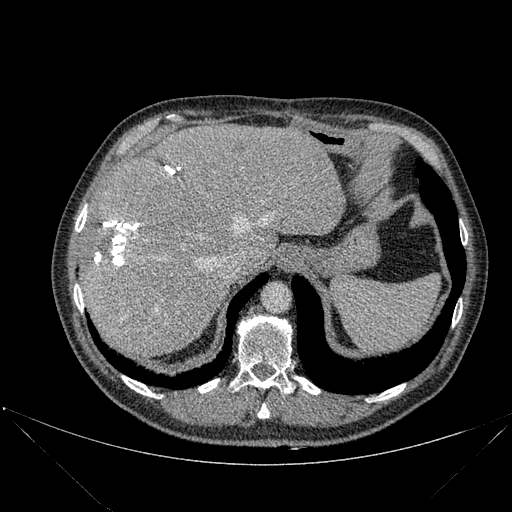 Image size 512x512. Abdomen. CT.

lung:
  - box=[88, 273, 267, 388]
  - box=[291, 159, 465, 393]
bone:
  - box=[198, 379, 219, 392]
  - box=[460, 221, 467, 244]
  - box=[122, 376, 157, 397]
  - box=[230, 316, 292, 392]
  - box=[452, 305, 462, 326]
  - box=[75, 207, 86, 231]
  - box=[294, 376, 320, 394]
  - box=[376, 384, 405, 400]
  - box=[74, 284, 83, 311]
  - box=[257, 403, 269, 418]
liver:
  - box=[79, 125, 345, 356]